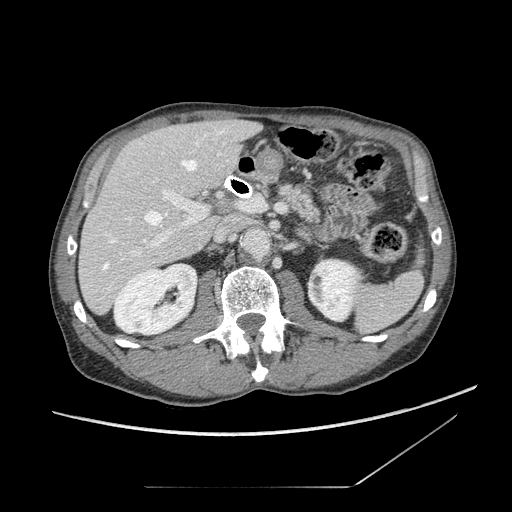

CT slice
pancreas:
  - (left=279, top=186, right=318, bottom=224)